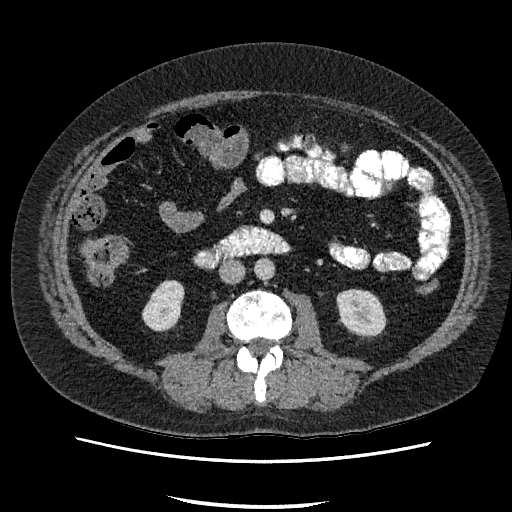 Abdomen | CT scan slice

{
  "kidney": [
    "[337,290,384,333]",
    "[143,281,182,329]"
  ]
}